Computed tomography, Slice index 50, Image size 512x512

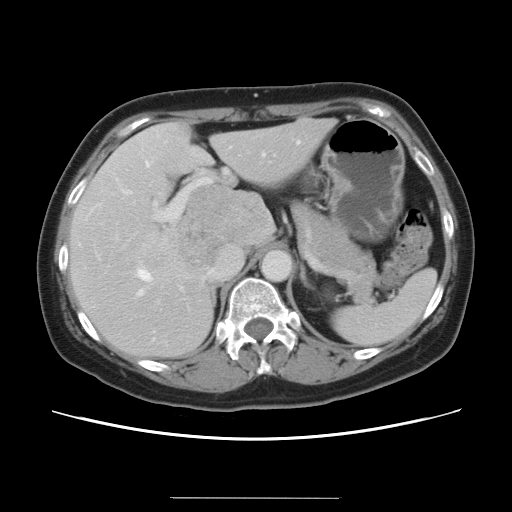

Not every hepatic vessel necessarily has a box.
Hepatic vessel: bounding box <bbox>96, 255, 98, 256</bbox>, <bbox>154, 178, 211, 221</bbox>, <bbox>137, 290, 143, 295</bbox>, <bbox>262, 154, 263, 156</bbox>, <bbox>297, 141, 298, 144</bbox>, <bbox>152, 339, 154, 340</bbox>, <bbox>208, 270, 212, 274</bbox>, <bbox>123, 191, 130, 194</bbox>, <bbox>116, 237, 117, 238</bbox>, <bbox>137, 269, 150, 280</bbox>, <bbox>146, 162, 148, 166</bbox>.
Liver tumor: bounding box <bbox>172, 186, 265, 270</bbox>.